Computed tomography | Slice 394 of 455 | Abdomen 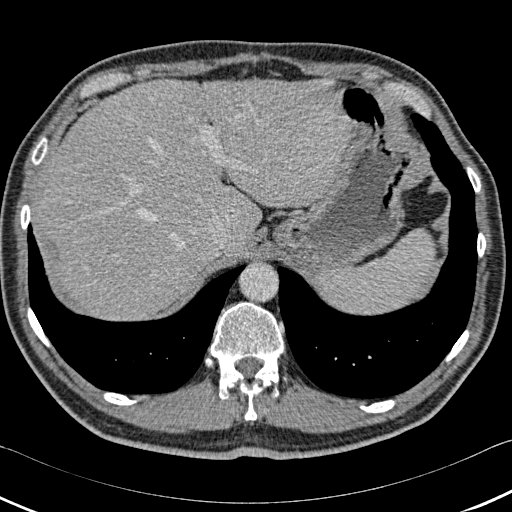

Bone = <box>467,167,480,192</box>, <box>240,383,262,420</box>, <box>477,233,485,256</box>, <box>27,308,49,346</box>, <box>360,400,394,412</box>, <box>210,302,283,399</box>, <box>20,205,30,229</box>, <box>104,393,136,405</box>, <box>446,330,468,361</box>, <box>32,137,47,164</box>.
Lung = <box>27,223,246,394</box>, <box>277,112,477,400</box>.
Liver = <box>38,79,359,320</box>.